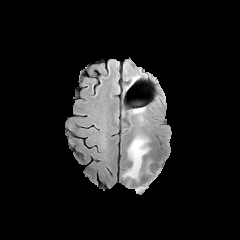
FLAIR MR.
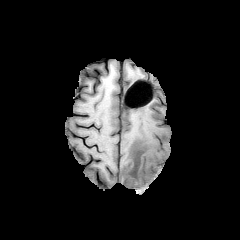
T1-weighted magnetic resonance.
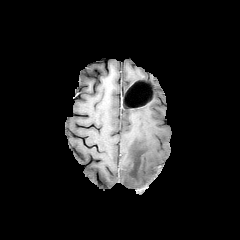
Post-contrast T1-weighted MR.
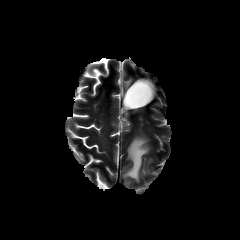
T2-weighted magnetic resonance.
- edema: (122,135,149,181)